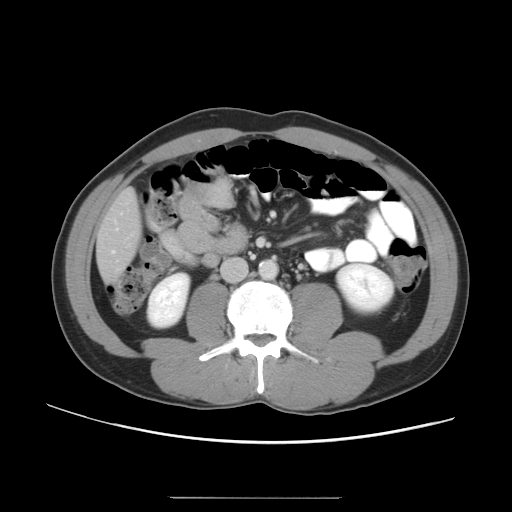
512x512, Abdomen, CT
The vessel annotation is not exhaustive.
Segmented structures:
• hepatic vessel: x1=112 y1=250 x2=114 y2=252, x1=132 y1=234 x2=133 y2=235, x1=116 y1=223 x2=118 y2=230